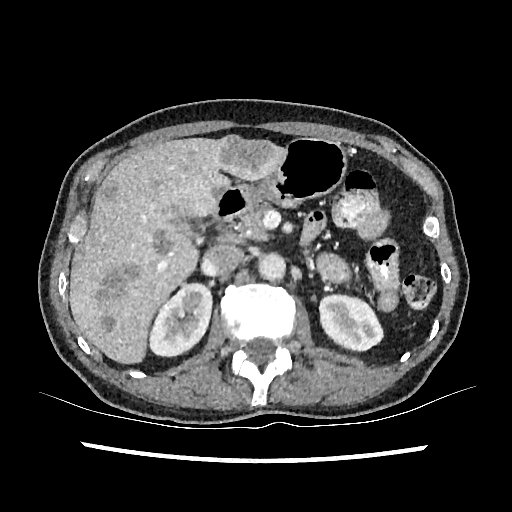

CT image. Abdomen. kidney:
  - {"x1": 150, "y1": 284, "x2": 211, "y2": 357}
  - {"x1": 319, "y1": 295, "x2": 382, "y2": 350}
liver:
  - {"x1": 70, "y1": 139, "x2": 285, "y2": 362}
hepatic_lesion:
  - {"x1": 101, "y1": 316, "x2": 115, "y2": 332}
  - {"x1": 153, "y1": 230, "x2": 173, "y2": 254}
  - {"x1": 122, "y1": 263, "x2": 138, "y2": 280}
  - {"x1": 219, "y1": 137, "x2": 275, "y2": 168}
  - {"x1": 100, "y1": 185, "x2": 117, "y2": 200}
  - {"x1": 212, "y1": 186, "x2": 224, "y2": 197}
  - {"x1": 95, "y1": 268, "x2": 125, "y2": 301}
  - {"x1": 173, "y1": 206, "x2": 187, "y2": 216}